512x512 px, CT scan slice 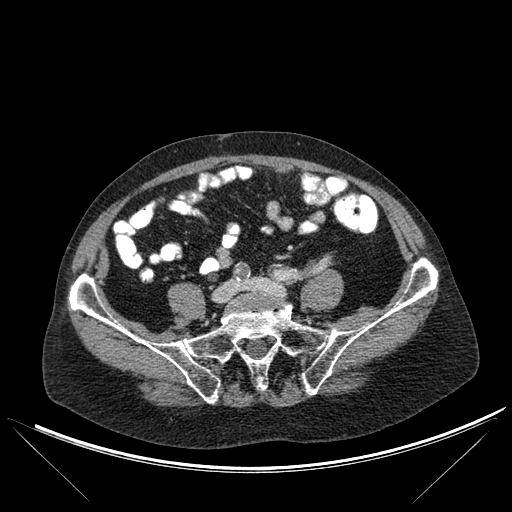
The bone is located at <box>69,258,437,403</box>.